Computed tomography; Abdomen; 512x512 px; Slice 43 of 60

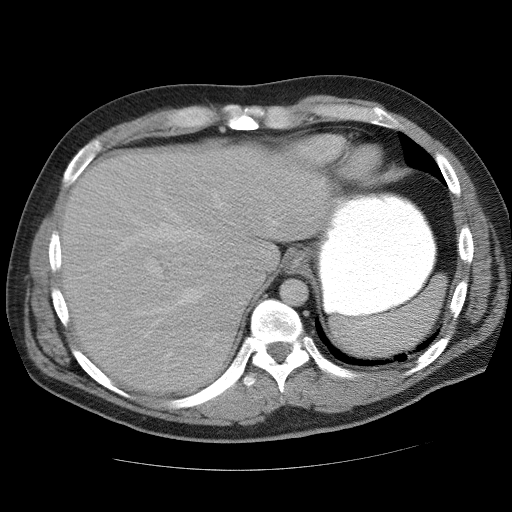
Spleen = [x1=330, y1=276, x2=445, y2=356].